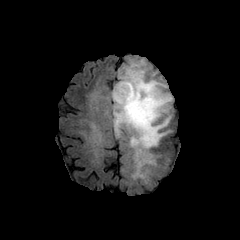
FLAIR MR image.
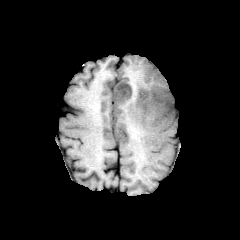
Same slice, T1-weighted MR image.
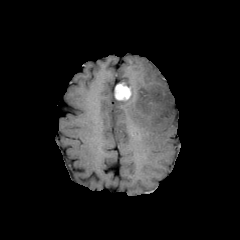
Post-contrast T1-weighted MR image of the same slice.
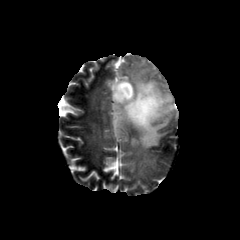
T2-weighted MR.
Brain; 240x240
enhancing_tumor:
  - rect(114, 82, 131, 100)
edema:
  - rect(109, 60, 173, 179)
non-enhancing_tumor_core:
  - rect(112, 73, 169, 119)
  - rect(127, 121, 139, 138)